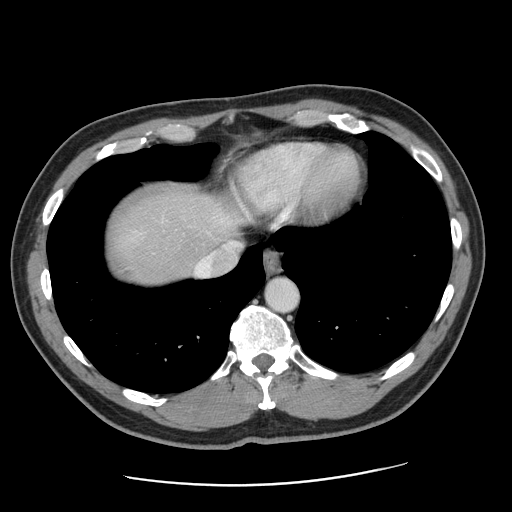 Abdomen | CT slice

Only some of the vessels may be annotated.
Findings:
* hepatic vessel: x1=195, y1=241, x2=241, y2=277